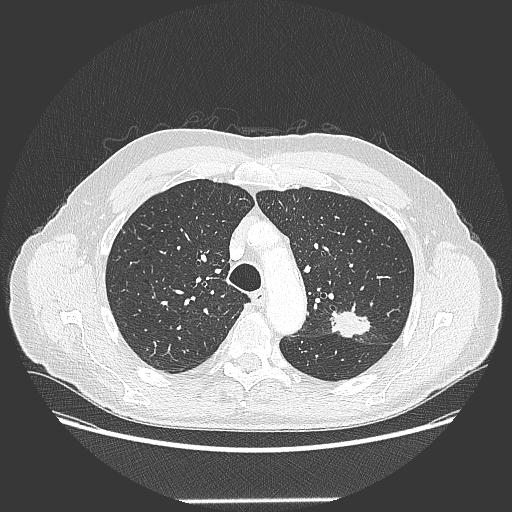
CT image

The lung tumor is at (left=329, top=309, right=372, bottom=337).